Computed tomography; Slice index 307; 512x512

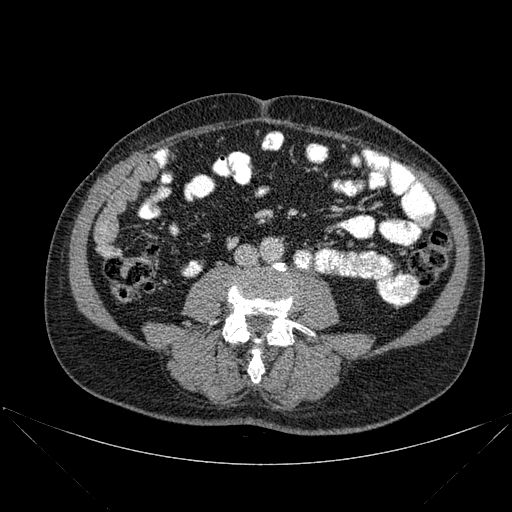 * bone: x1=248, y1=349, x2=264, y2=382; x1=223, y1=263, x2=312, y2=345